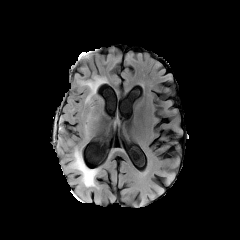
FLAIR MRI.
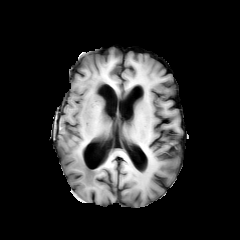
Same slice, T1-weighted MR image.
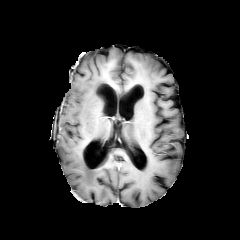
Post-contrast T1-weighted magnetic resonance of the same slice.
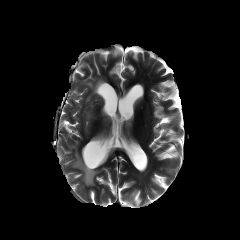
Same slice, T2-weighted magnetic resonance.
Head
edema: [57, 136, 64, 153], [83, 78, 103, 96], [66, 148, 98, 187]